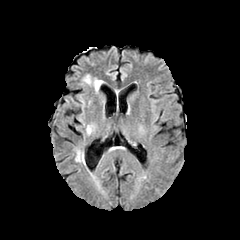
FLAIR MR image.
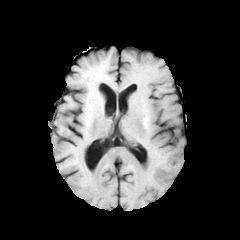
T1-weighted MRI.
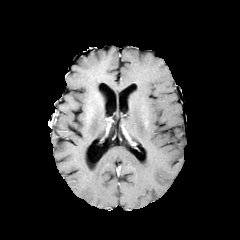
Post-contrast T1-weighted MR image.
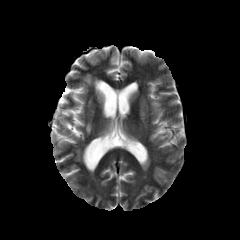
T2-weighted magnetic resonance.
edema:
  - x1=84 y1=122 x2=94 y2=135
  - x1=83 y1=75 x2=104 y2=105
  - x1=75 y1=149 x2=84 y2=162